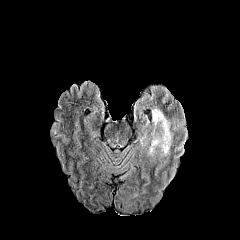
FLAIR MRI.
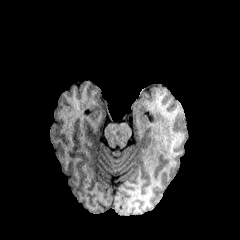
T1-weighted MR.
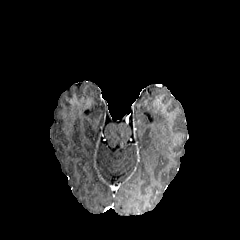
Post-contrast T1-weighted MR of the same slice.
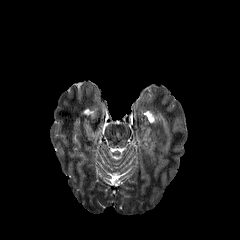
Same slice, T2-weighted magnetic resonance.
Head
{
  "edema": [
    "<box>150,110,171,154</box>"
  ]
}